CT scan slice, 512x512 px

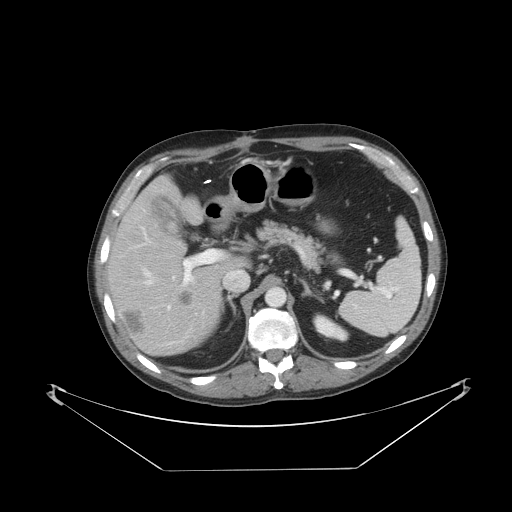
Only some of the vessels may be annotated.
Liver tumor: <box>183,296,191,304</box>, <box>122,311,146,336</box>.
Hepatic vessel: <box>183,271,193,285</box>, <box>144,270,153,284</box>, <box>130,227,149,248</box>, <box>167,306,169,309</box>, <box>172,276,174,279</box>.